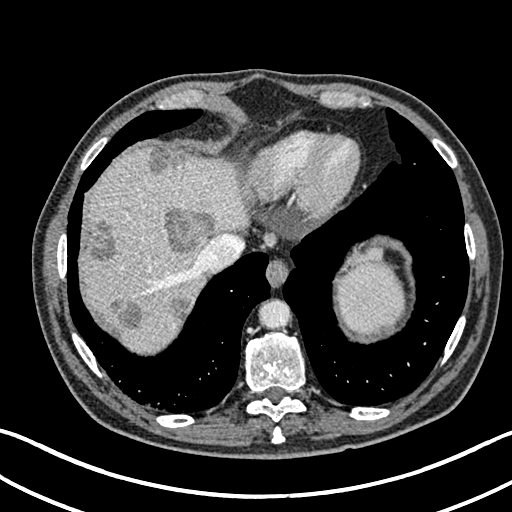
512x512 px | CT slice

5 hepatic lesion regions are bounded by box(173, 298, 190, 319); box(83, 218, 115, 261); box(148, 149, 169, 173); box(164, 209, 212, 254); box(109, 301, 140, 328). 2 liver regions appear at box(81, 148, 249, 350); box(356, 248, 382, 263).